Slice 405/871, CT image
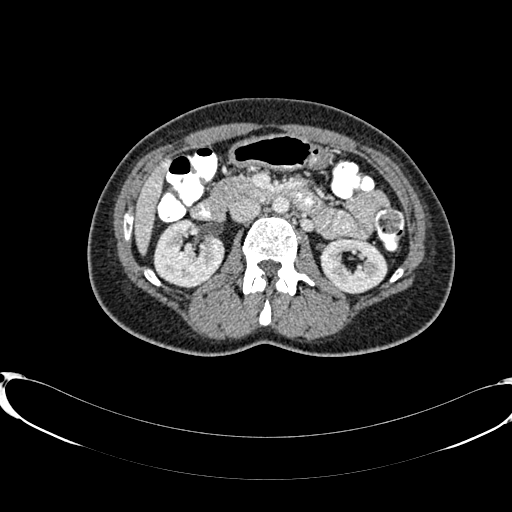

kidney:
  - <box>322,240,385,292</box>
  - <box>155,221,222,285</box>
liver:
  - <box>134,161,166,253</box>